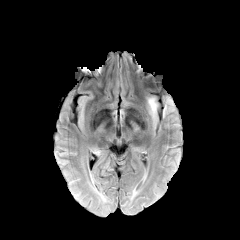
FLAIR MRI.
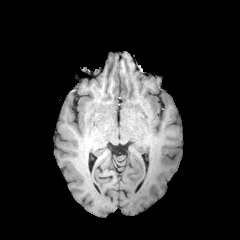
Same slice, T1-weighted MRI.
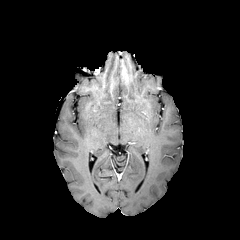
Post-contrast T1-weighted MR.
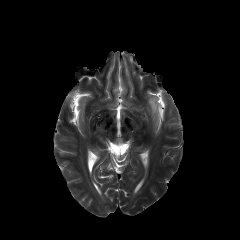
T2-weighted MRI.
240x240, Brain
{
  "edema": [
    "(147,97,159,120)",
    "(163,97,174,116)"
  ]
}